CT slice | Liver | 512x512 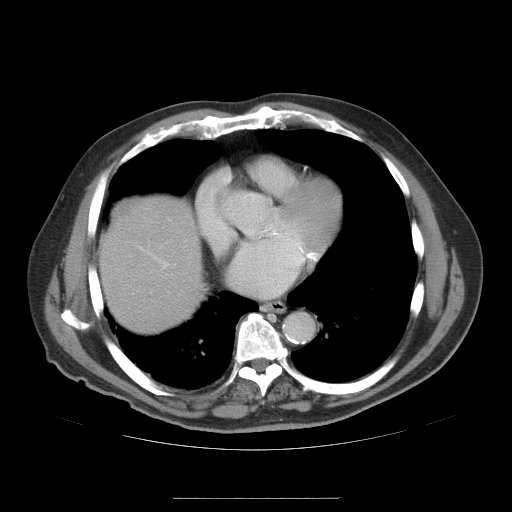
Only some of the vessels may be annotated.
Hepatic vessel: bounding box [x1=142, y1=248, x2=167, y2=267].